FLAIR MRI.
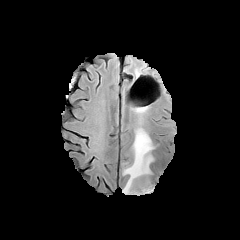
T1-weighted magnetic resonance.
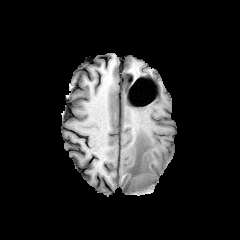
Post-contrast T1-weighted magnetic resonance.
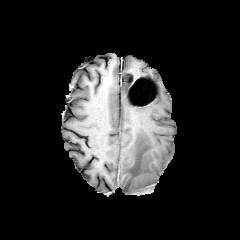
T2-weighted MR image.
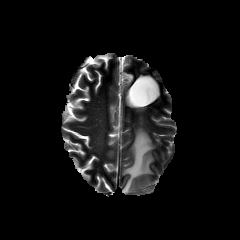
Head
Edema at (x1=122, y1=128, x2=153, y2=193).